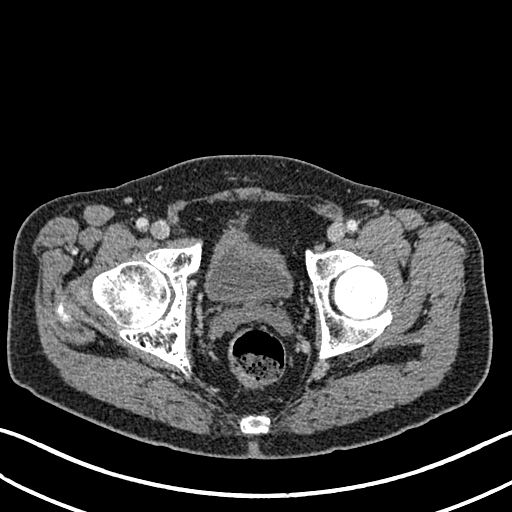
CT.
{"urinary_bladder": ["(204,230,292,306)"]}